Abdomen | Slice index 84 | Computed tomography 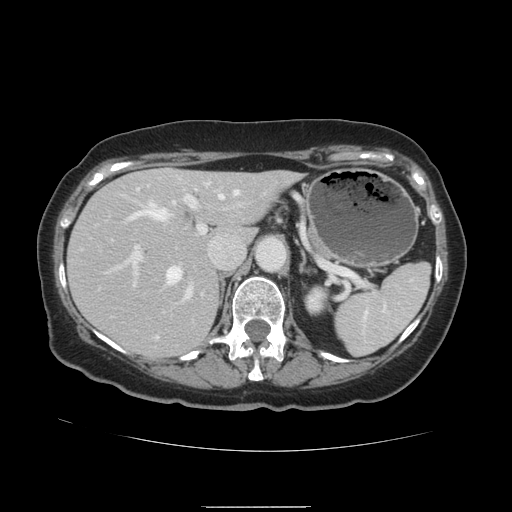 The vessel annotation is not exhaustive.
11 hepatic vessel regions are located at region(124, 246, 140, 271); region(131, 201, 166, 219); region(233, 190, 238, 194); region(203, 182, 209, 185); region(166, 267, 180, 284); region(136, 188, 138, 189); region(183, 195, 194, 206); region(197, 225, 205, 233); region(117, 266, 121, 267); region(182, 284, 191, 301); region(218, 194, 222, 198).